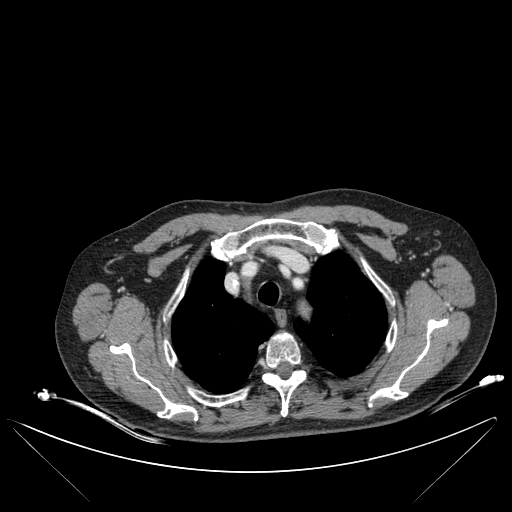
CT image. 10 bone regions are bounded by [110, 343, 197, 420], [368, 319, 447, 406], [266, 333, 300, 367], [188, 388, 247, 406], [262, 370, 305, 416], [211, 218, 338, 260], [164, 340, 176, 366], [386, 321, 396, 350], [168, 271, 187, 314], [362, 260, 390, 300]. 3 lung regions appear at [294, 251, 386, 376], [172, 258, 274, 393], [258, 283, 278, 305].